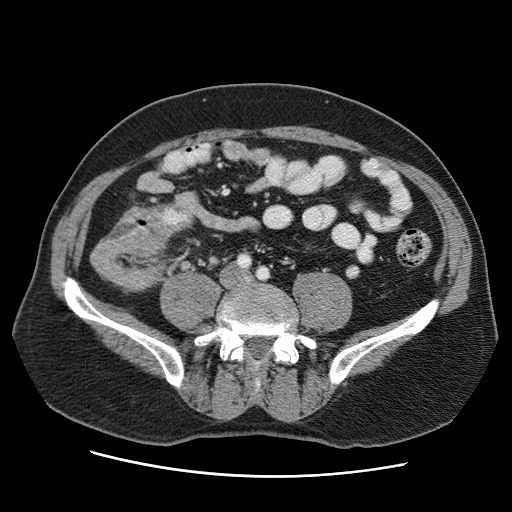 CT image.

colon tumor: bbox(91, 206, 183, 291)